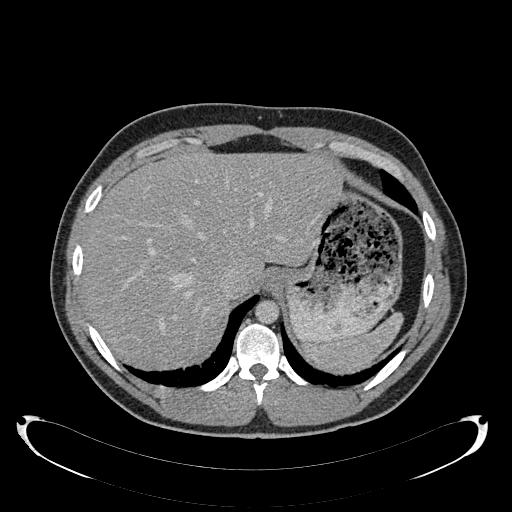
Liver; CT scan slice

Liver = l=82, t=153, r=337, b=365.